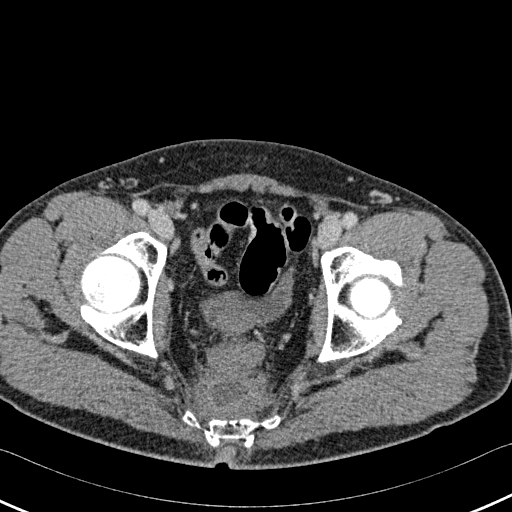

CT slice
Urinary bladder — 204,267,293,331.
Bone — 319,247,403,361; 79,232,166,357; 183,411,280,446.